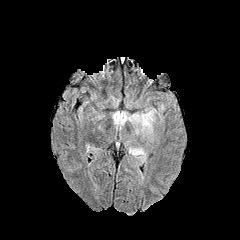
FLAIR MR.
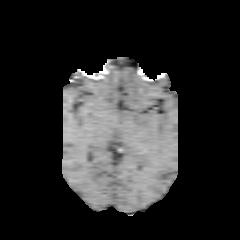
T1-weighted MR image.
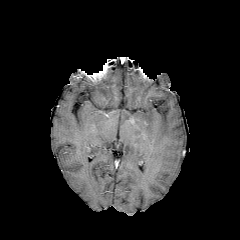
Post-contrast T1-weighted MR.
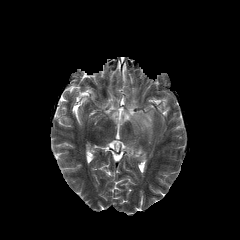
Same slice, T2-weighted MR.
240x240
Edema at (125,141,148,164), (126,93,138,109), (132,107,157,142), (111,111,132,132), (109,94,121,107).
Enhancing tumor at (128,116,148,129).